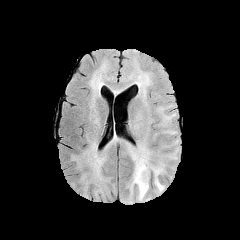
FLAIR MR.
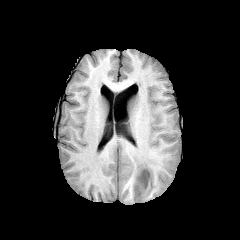
T1-weighted magnetic resonance.
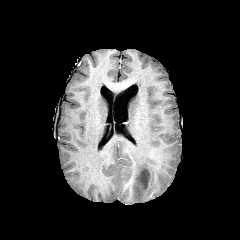
Post-contrast T1-weighted MRI of the same slice.
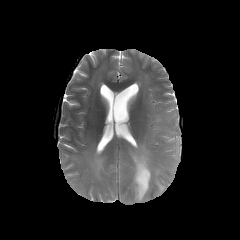
T2-weighted MRI of the same slice.
Head. Image size 240x240.
edema: bbox(128, 145, 164, 200); bbox(78, 144, 104, 179) | non-enhancing tumor core: bbox(136, 169, 149, 189)